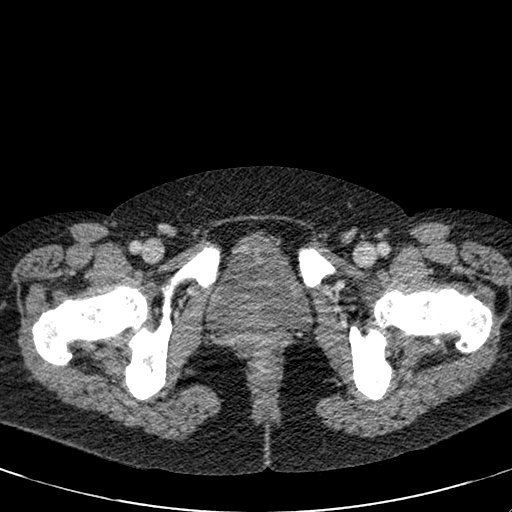 CT image | Pelvis
Segmented structures:
• urinary bladder: region(206, 232, 313, 334)